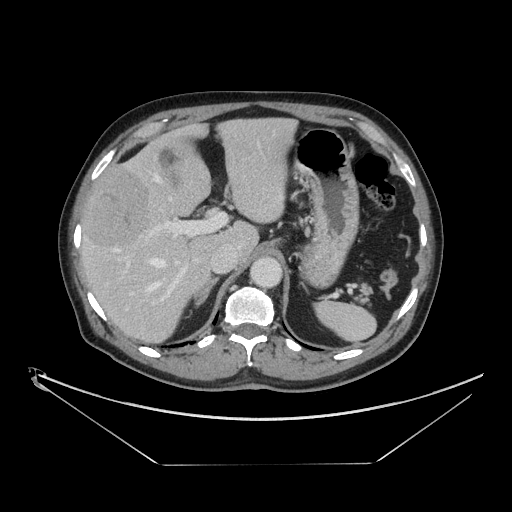

CT scan slice. Liver. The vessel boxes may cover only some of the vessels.
Hepatic vessel at {"x1": 154, "y1": 174, "x2": 160, "y2": 181}, {"x1": 170, "y1": 198, "x2": 171, "y2": 199}, {"x1": 176, "y1": 262, "x2": 178, "y2": 263}, {"x1": 151, "y1": 221, "x2": 174, "y2": 234}, {"x1": 163, "y1": 278, "x2": 164, "y2": 280}, {"x1": 127, "y1": 262, "x2": 128, "y2": 268}, {"x1": 160, "y1": 268, "x2": 184, "y2": 300}, {"x1": 130, "y1": 293, "x2": 133, "y2": 294}, {"x1": 174, "y1": 234, "x2": 176, "y2": 236}, {"x1": 147, "y1": 282, "x2": 160, "y2": 290}, {"x1": 150, "y1": 258, "x2": 165, "y2": 267}, {"x1": 113, "y1": 249, "x2": 118, "y2": 251}.
Liver tumor at {"x1": 82, "y1": 166, "x2": 149, "y2": 248}.